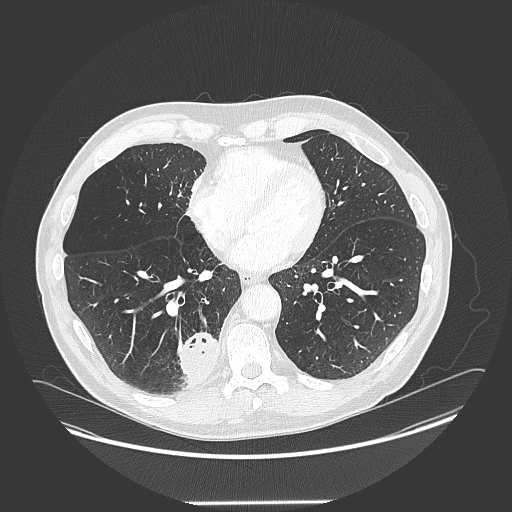

Chest; CT slice
Lung tumor — (177,332,217,388).